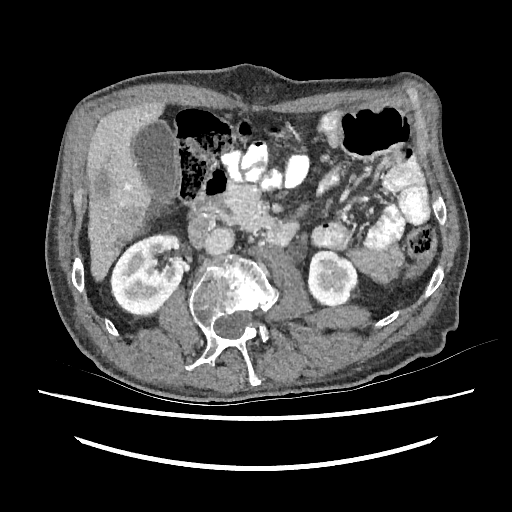 CT scan slice

3 focal liver lesion regions appear at [118,205,143,232], [95,163,111,202], [104,237,127,251]. 2 kidney regions appear at [111,235,185,313], [308,251,356,305]. The liver is bounded by [87,102,162,280].